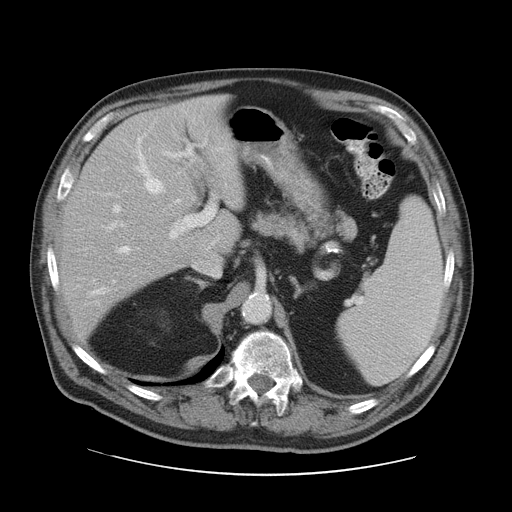
Liver. CT slice. 512x512 px.
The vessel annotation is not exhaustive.
Annotated regions:
- hepatic vessel: left=146, top=178, right=162, bottom=192; left=110, top=223, right=115, bottom=228; left=121, top=223, right=122, bottom=225; left=119, top=246, right=128, bottom=252; left=166, top=152, right=185, bottom=156; left=93, top=288, right=103, bottom=293; left=170, top=208, right=213, bottom=239; left=113, top=205, right=119, bottom=212; left=175, top=199, right=179, bottom=202; left=191, top=153, right=192, bottom=155; left=136, top=138, right=148, bottom=175